FLAIR MRI.
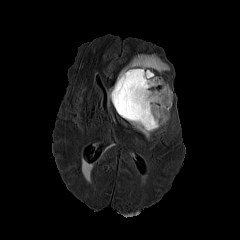
T1-weighted MRI.
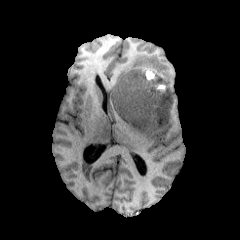
Post-contrast T1-weighted magnetic resonance.
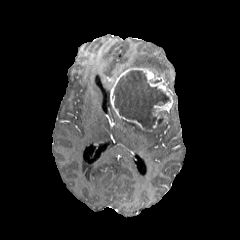
T2-weighted MR.
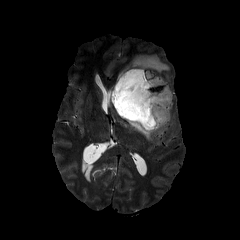
Head
The non-enhancing tumor core is bounded by bbox=[112, 70, 171, 131]. 2 enhancing tumor regions are located at bbox=[110, 68, 173, 129]; bbox=[160, 113, 167, 126]. 2 edema regions are located at bbox=[118, 53, 169, 76]; bbox=[133, 123, 168, 140].